FLAIR MRI.
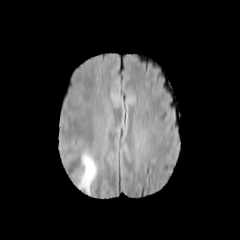
T1-weighted MRI.
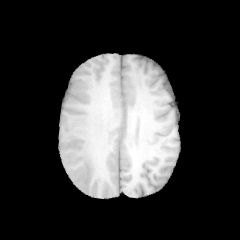
Post-contrast T1-weighted MRI.
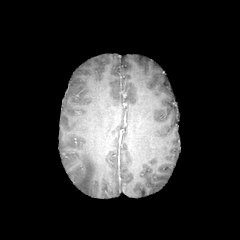
T2-weighted magnetic resonance.
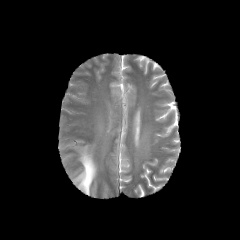
Findings:
* edema: 74,151,97,193